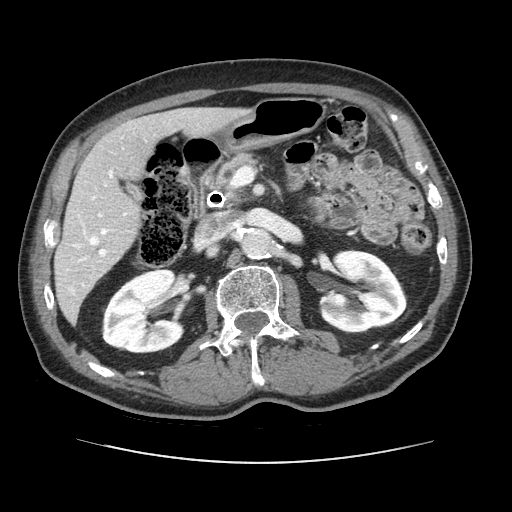 CT image

pancreas: <box>218,154,255,186</box>